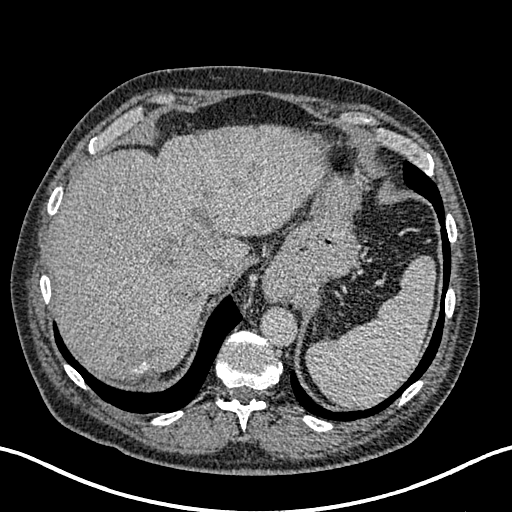 CT slice.
{"liver": ["<bbox>49, 126, 324, 380</bbox>"], "focal_liver_lesion": ["<bbox>245, 162, 260, 181</bbox>", "<bbox>146, 229, 214, 282</bbox>", "<bbox>117, 346, 158, 377</bbox>", "<bbox>188, 203, 214, 230</bbox>", "<bbox>165, 279, 202, 306</bbox>"]}